FLAIR MR image.
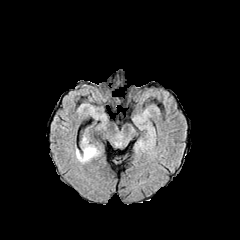
T1-weighted MR image.
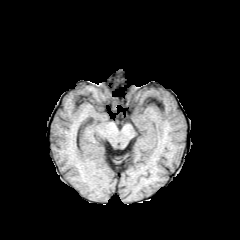
Post-contrast T1-weighted MRI.
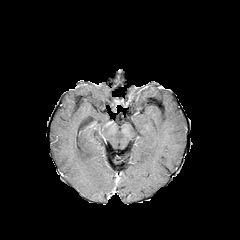
T2-weighted MRI.
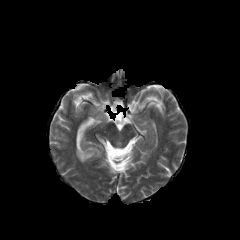
edema:
  - {"x1": 76, "y1": 137, "x2": 100, "y2": 162}